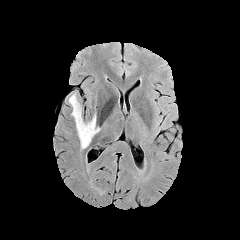
FLAIR MR image.
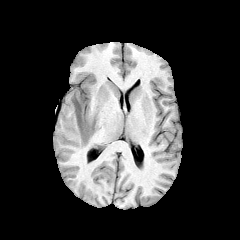
T1-weighted MRI.
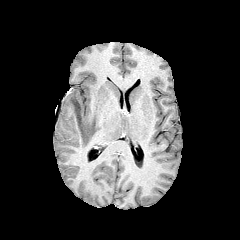
Post-contrast T1-weighted MRI of the same slice.
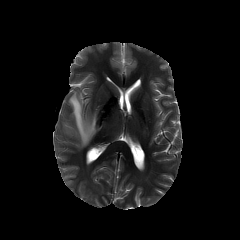
T2-weighted MRI.
Brain
The edema is at (67,91,99,148).